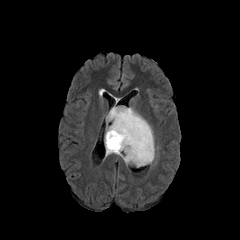
FLAIR MR image.
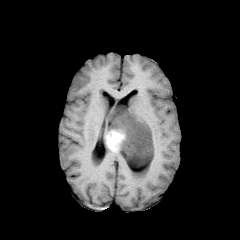
Same slice, T1-weighted MR.
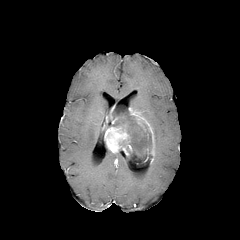
Post-contrast T1-weighted MRI of the same slice.
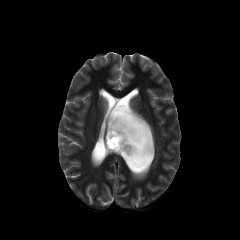
T2-weighted MR of the same slice.
Head, Image size 240x240
3 enhancing tumor regions are bounded by x1=129 y1=107 x2=154 y2=163, x1=104 y1=123 x2=132 y2=155, x1=106 y1=106 x2=118 y2=123. The non-enhancing tumor core appears at x1=110 y1=106 x2=152 y2=166. The edema appears at x1=103 y1=150 x2=139 y2=167.